512x512. Computed tomography. Lower abdomen. Slice index 39. Image width 398 mm.

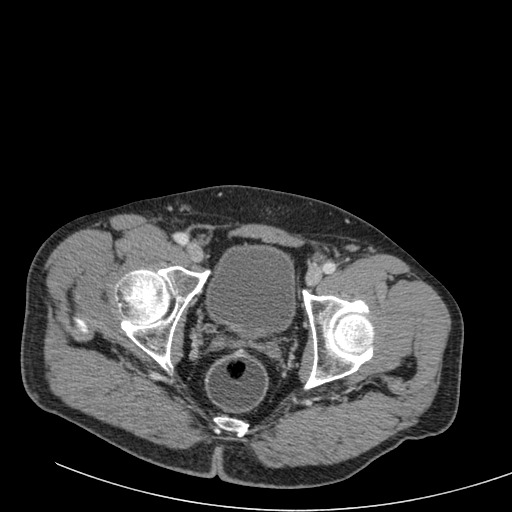 Urinary bladder: bounding box l=206, t=244, r=294, b=341.